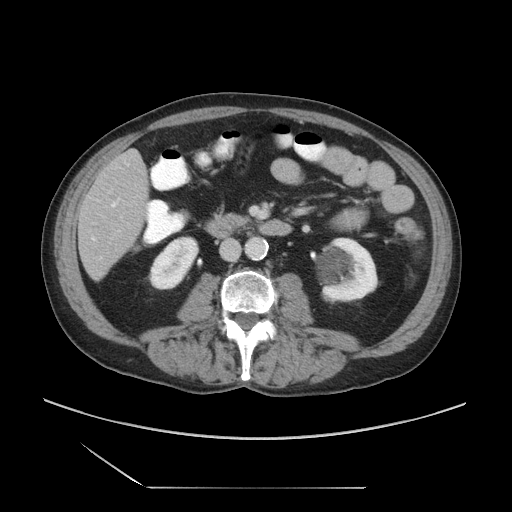 Abdomen. CT image. 512x512 px.
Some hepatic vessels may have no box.
Findings:
• hepatic vessel: (x1=100, y1=257, x2=101, y2=258), (x1=108, y1=191, x2=111, y2=192), (x1=92, y1=237, x2=95, y2=239), (x1=112, y1=199, x2=118, y2=206)